CT image | 512x512 px
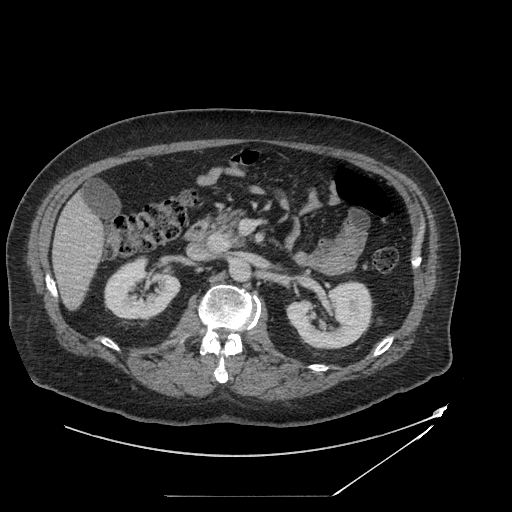 Pancreas = (x1=201, y1=207, x2=246, y2=252).
Pancreatic tumor = (x1=207, y1=233, x2=231, y2=252).